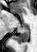

MRI slice
Annotated regions:
- posterior hippocampus: <box>12,26,28,43</box>